240x240 px. Slice 63/155. Brain.
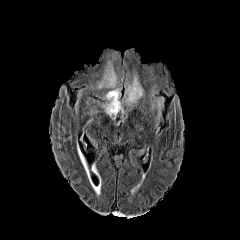
FLAIR MRI.
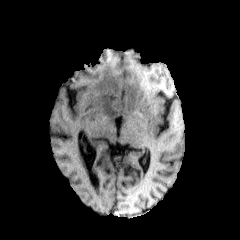
T1-weighted MR image.
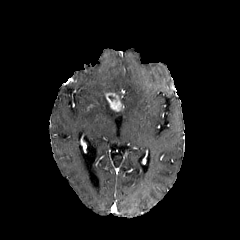
Post-contrast T1-weighted magnetic resonance.
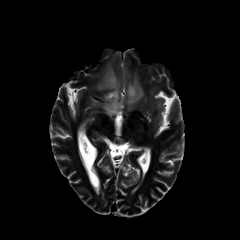
Same slice, T2-weighted MRI.
enhancing_tumor:
  - l=106, t=92, r=123, b=111
edema:
  - l=101, t=101, r=124, b=119
  - l=148, t=85, r=164, b=123
  - l=96, t=62, r=123, b=99
  - l=121, t=72, r=145, b=106